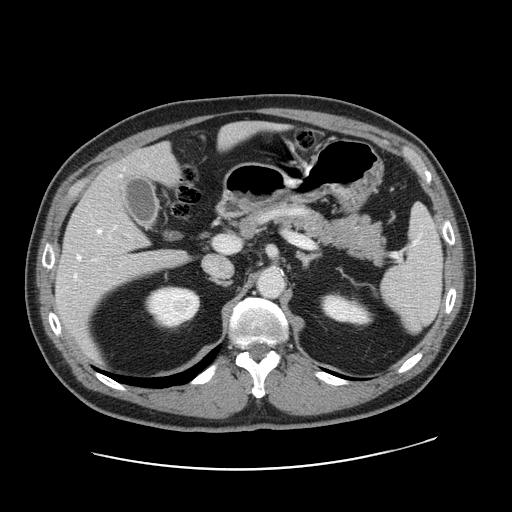
CT, Abdomen, 512x512 px

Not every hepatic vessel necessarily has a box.
<segmentation>
  <hepatic_vessel>[162, 144, 167, 146], [114, 226, 115, 228], [92, 258, 101, 260], [96, 228, 100, 232], [251, 121, 276, 127], [77, 254, 81, 259], [74, 273, 76, 278], [87, 353, 94, 357], [149, 250, 186, 257], [109, 234, 110, 237], [140, 237, 147, 244], [119, 174, 121, 176], [221, 124, 239, 139]</hepatic_vessel>
</segmentation>